FLAIR magnetic resonance.
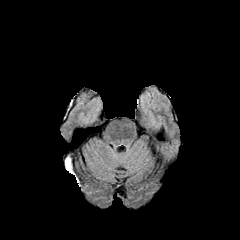
T1-weighted MR image.
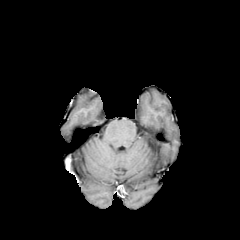
Post-contrast T1-weighted MRI.
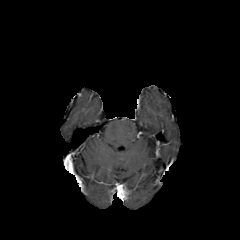
T2-weighted magnetic resonance.
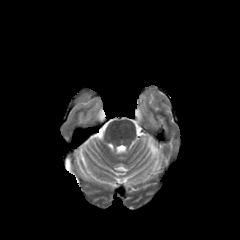
Brain; 240x240
The edema is at [65, 155, 75, 176].